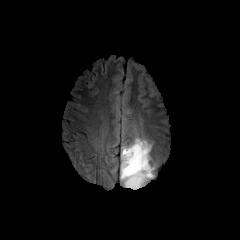
FLAIR magnetic resonance.
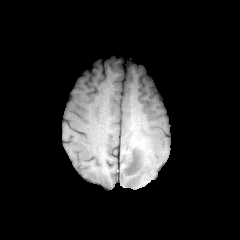
T1-weighted MR.
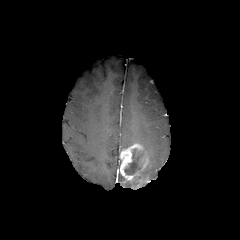
Post-contrast T1-weighted MRI of the same slice.
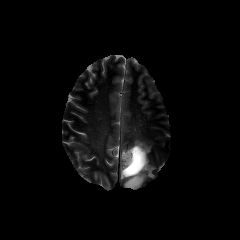
T2-weighted MRI of the same slice.
240x240 px. Brain.
Edema at l=121, t=137, r=156, b=187.
Non-enhancing tumor core at l=124, t=148, r=143, b=174.
Enhancing tumor at l=120, t=144, r=148, b=189.